240x240. Slice 98 of 155. Head.
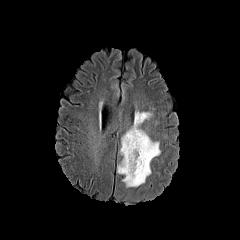
FLAIR MR image.
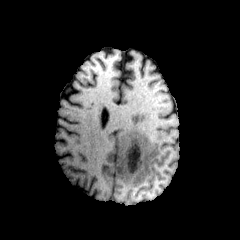
T1-weighted MRI of the same slice.
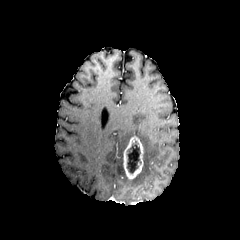
Post-contrast T1-weighted MRI of the same slice.
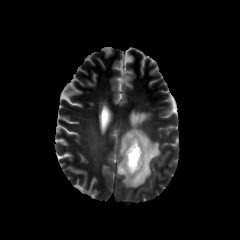
T2-weighted magnetic resonance.
Enhancing tumor = (x1=121, y1=136, x2=143, y2=179).
Non-enhancing tumor core = (x1=126, y1=141, x2=140, y2=173).
Edema = (x1=120, y1=111, x2=160, y2=187).